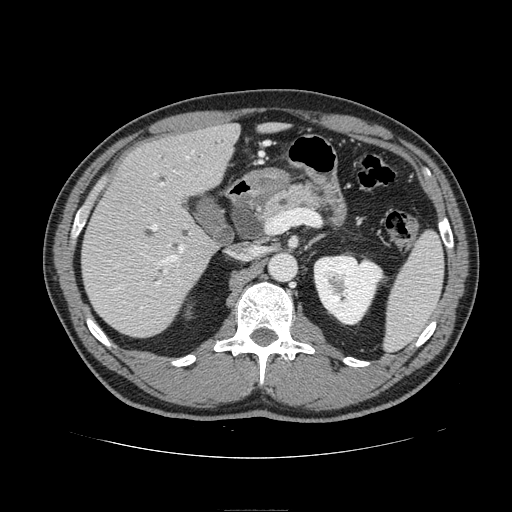 512x512 px; Computed tomography; Abdomen
The pancreas appears at (261, 185, 327, 221).